FLAIR MR image.
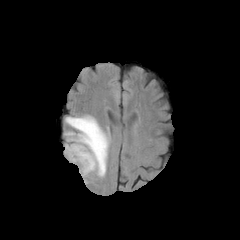
T1-weighted MR image.
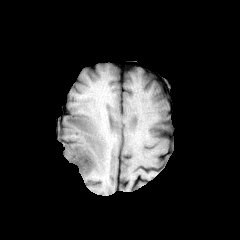
Post-contrast T1-weighted MR image.
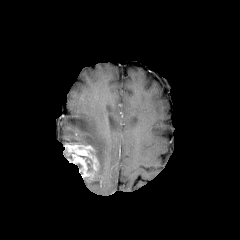
T2-weighted MR.
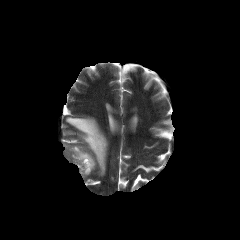
Edema = box(66, 116, 108, 175).
Enhancing tumor = box(65, 143, 97, 176).